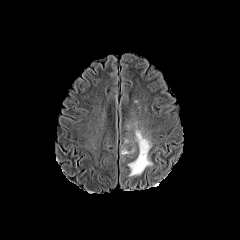
FLAIR MR image.
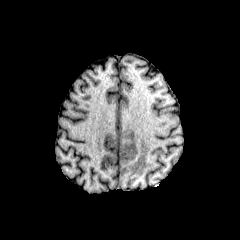
T1-weighted MRI.
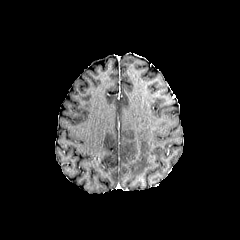
Post-contrast T1-weighted MR.
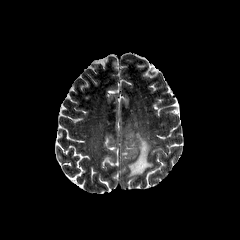
T2-weighted magnetic resonance.
Annotated regions:
• edema: 128, 129, 152, 176